Slice 388/751. Field of view 328 mm wide, 0.80 mm slice spacing. CT. Abdomen.
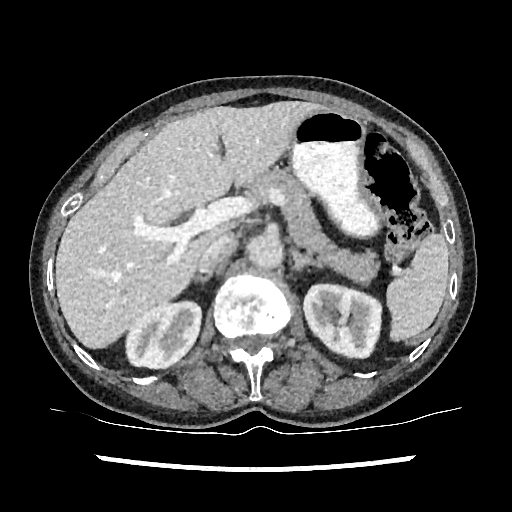
Kidney — x1=304 y1=285 x2=380 y2=358, x1=127 y1=303 x2=200 y2=370.
Liver — x1=57 y1=102 x2=324 y2=347.